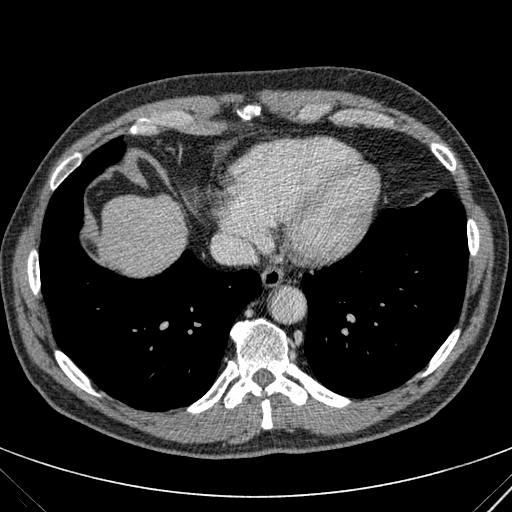
Liver. CT image.
Liver at (x1=99, y1=195, x2=185, y2=275).